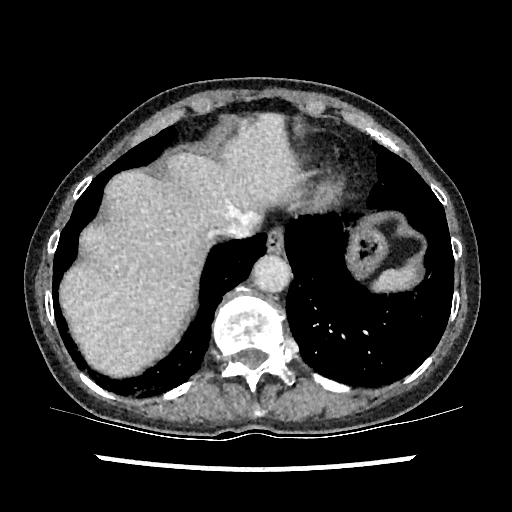
CT slice
Segmented structures:
• liver: {"x1": 61, "y1": 114, "x2": 301, "y2": 375}